Slice 360 of 771. Abdomen. CT scan slice.

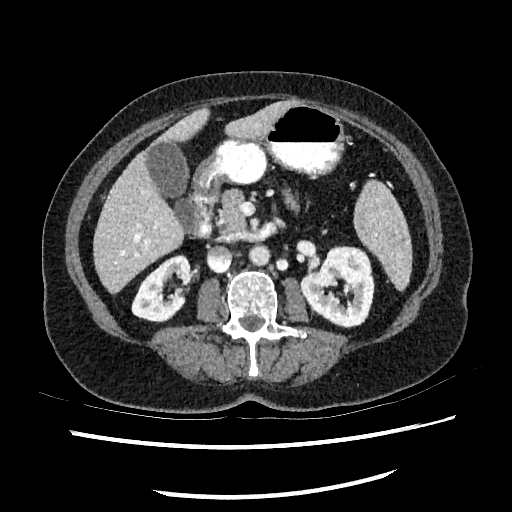
Kidney = [x1=301, y1=247, x2=373, y2=326], [x1=132, y1=256, x2=189, y2=320].
Liver = [x1=226, y1=101, x2=290, y2=139], [x1=154, y1=109, x2=207, y2=145], [x1=93, y1=148, x2=183, y2=294].